Image size 512x512, CT image, Chest
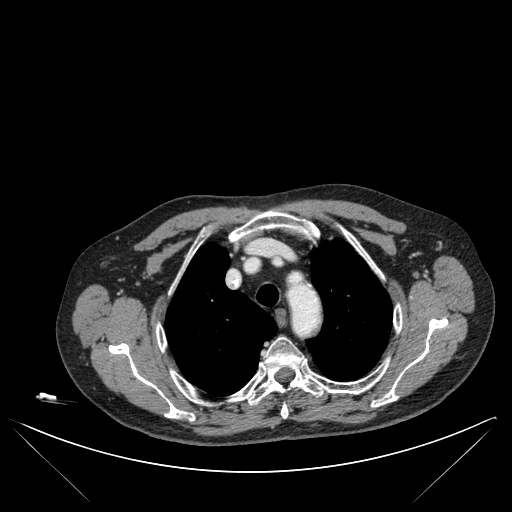

3 lung regions are located at [x1=307, y1=240, x2=392, y2=380], [x1=165, y1=244, x2=276, y2=395], [x1=257, y1=284, x2=278, y2=306]. 10 bone regions are bounded by [x1=281, y1=404, x2=287, y2=418], [x1=186, y1=249, x2=194, y2=262], [x1=393, y1=304, x2=402, y2=331], [x1=156, y1=324, x2=166, y2=351], [x1=170, y1=370, x2=202, y2=403], [x1=109, y1=343, x2=194, y2=420], [x1=340, y1=226, x2=382, y2=276], [x1=229, y1=211, x2=319, y2=241], [x1=371, y1=318, x2=447, y2=406], [x1=228, y1=337, x2=389, y2=404].